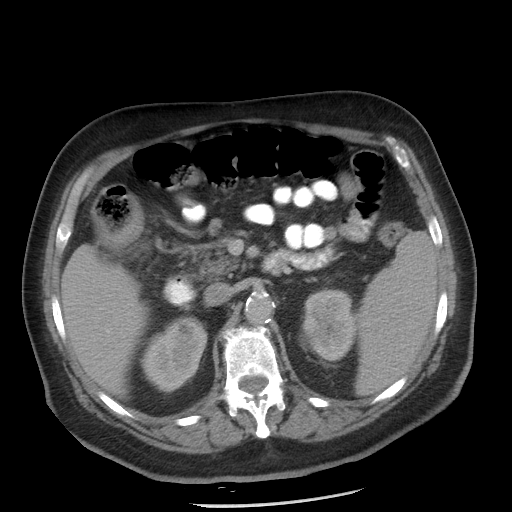
512x512 px; CT slice
The colon tumor is at (x1=93, y1=196, x2=143, y2=249).